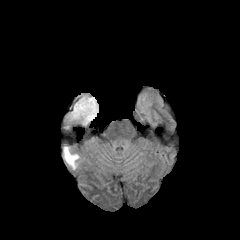
FLAIR magnetic resonance.
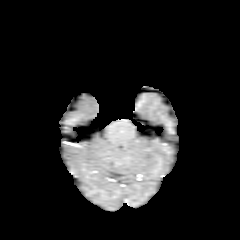
T1-weighted MR.
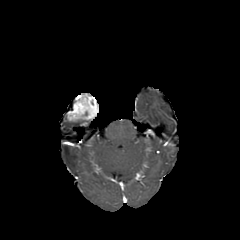
Same slice, post-contrast T1-weighted MR image.
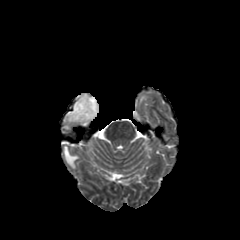
T2-weighted MRI of the same slice.
Brain. 240x240.
The edema appears at (64,147,79,169). The enhancing tumor is located at (67,94,98,124).